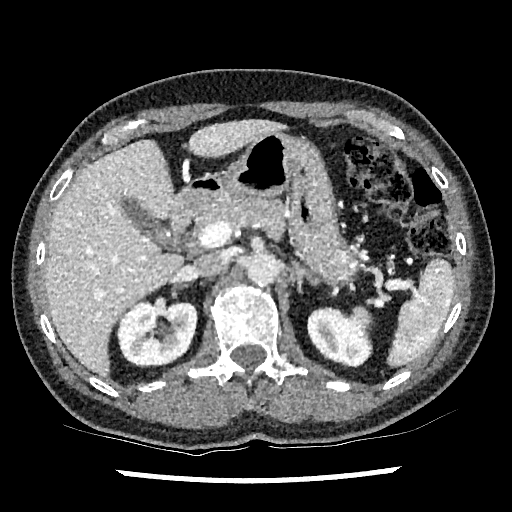
CT
liver:
  - l=45, t=140, r=183, b=375
  - l=190, t=120, r=281, b=156
kidney:
  - l=308, t=309, r=369, b=365
  - l=118, t=300, r=196, b=364